Image size 512x512; CT 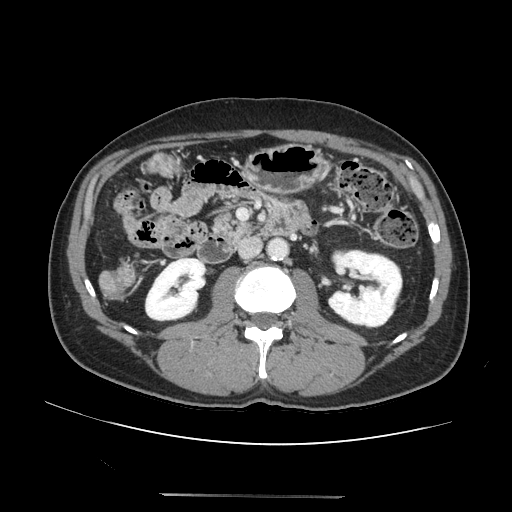

Pancreas at 213, 213, 255, 243.